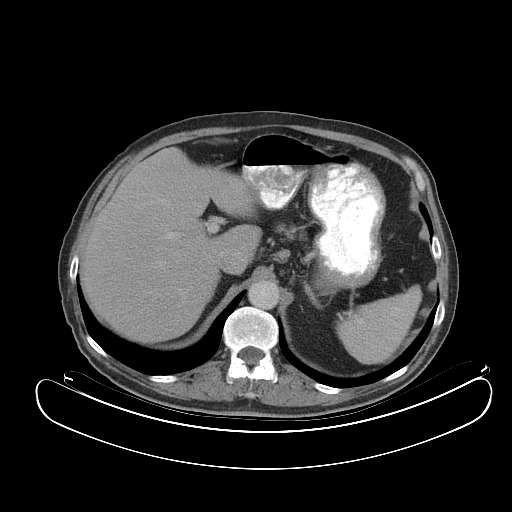
CT slice | Abdomen
spleen:
  - x1=340, y1=290, x2=419, y2=363